Liver; 512x512; CT

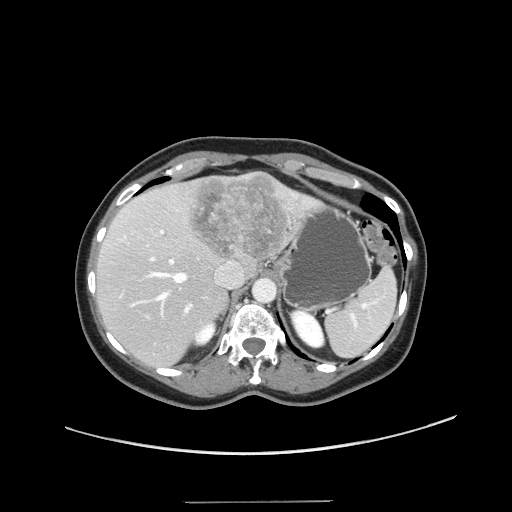
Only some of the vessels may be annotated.
10 hepatic vessel regions appear at 161 230 163 232, 151 258 153 259, 171 273 186 281, 215 261 243 288, 162 310 162 314, 185 304 191 311, 149 272 168 276, 157 293 166 302, 130 304 133 306, 170 259 173 262. The liver tumor is at 187 173 292 261.